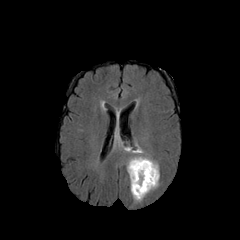
FLAIR MRI.
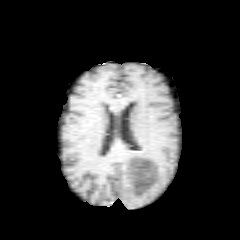
T1-weighted MRI of the same slice.
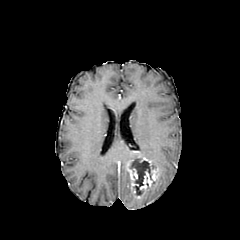
Post-contrast T1-weighted MR image of the same slice.
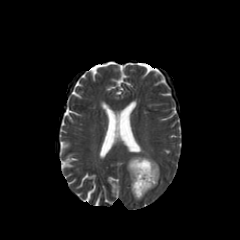
T2-weighted MRI.
Enhancing tumor at l=140, t=158, r=157, b=190; l=127, t=160, r=138, b=193.
Non-enhancing tumor core at l=129, t=159, r=151, b=195.
Edema at l=127, t=154, r=160, b=201; l=118, t=141, r=131, b=151.